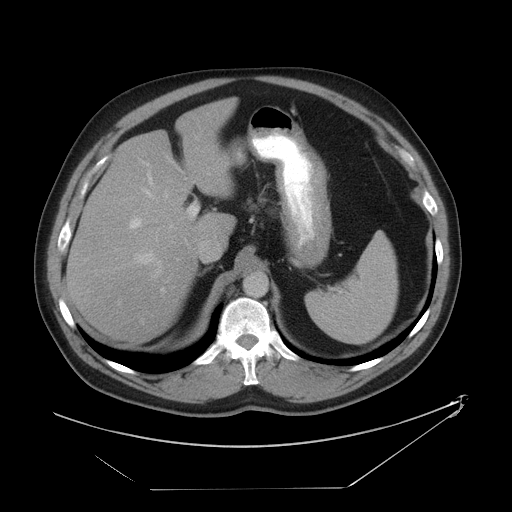 CT slice, 512x512 px
Segmented structures:
* spleen: 305 234 398 344